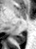

MRI | Medial temporal lobe | 36x49 px
Posterior hippocampus: bbox=[15, 34, 24, 43].